CT slice, Abdomen, Slice 39 of 155

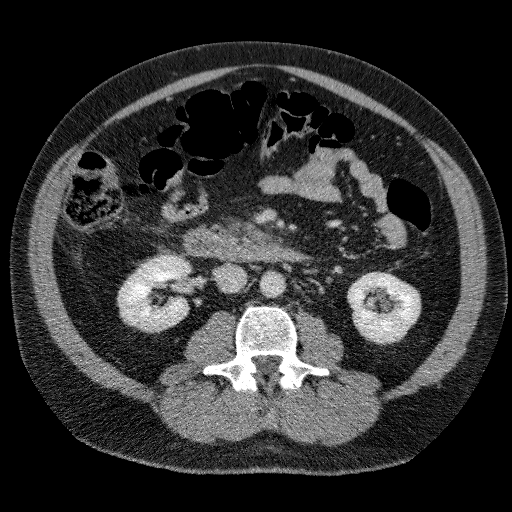 2 kidney regions are located at {"x1": 119, "y1": 256, "x2": 189, "y2": 329}, {"x1": 349, "y1": 273, "x2": 419, "y2": 341}.